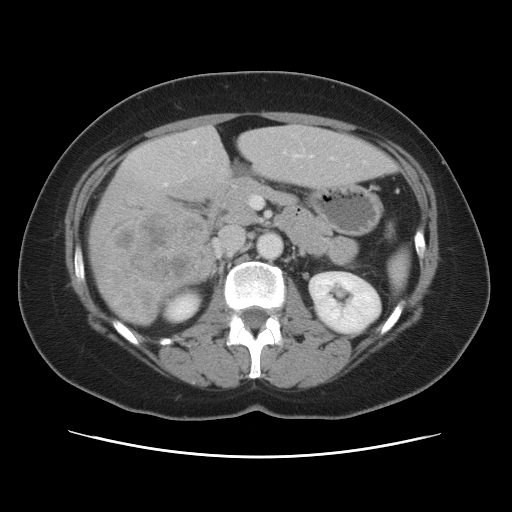 CT image, Abdomen
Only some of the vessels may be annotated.
Hepatic vessel = region(309, 155, 312, 157); region(293, 155, 298, 156); region(331, 158, 333, 159); region(284, 151, 286, 154).
Liver tumor = region(111, 212, 210, 287).